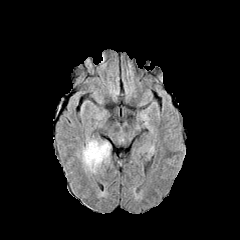
FLAIR MRI.
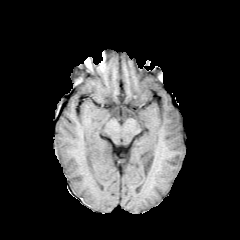
T1-weighted MR image.
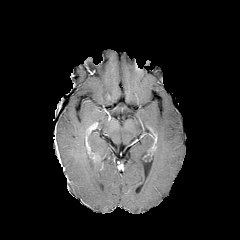
Post-contrast T1-weighted magnetic resonance.
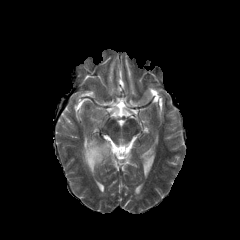
Same slice, T2-weighted MR image.
{"enhancing_tumor": ["x1=93, y1=152, x2=100, y2=162"], "edema": ["x1=79, y1=139, x2=111, y2=175"]}